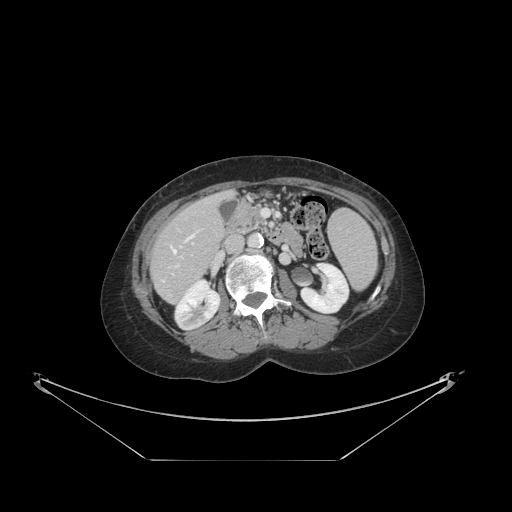

Computed tomography, 512x512 px, Abdomen

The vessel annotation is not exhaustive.
{"hepatic_vessel": ["187:233:195:243", "197:230:200:231", "173:265:178:266", "170:246:176:253"]}